CT image 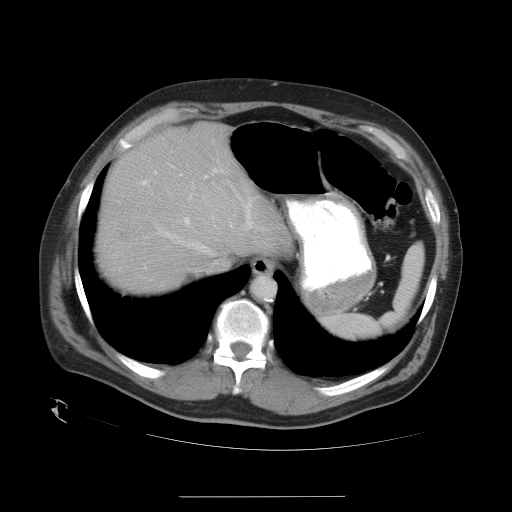

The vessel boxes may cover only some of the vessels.
6 hepatic vessel regions appear at <bbox>154, 171, 156, 174</bbox>, <bbox>141, 180, 147, 184</bbox>, <bbox>190, 241, 211, 253</bbox>, <bbox>186, 224, 188, 225</bbox>, <bbox>188, 196, 191, 200</bbox>, <bbox>157, 227, 179, 242</bbox>. The liver tumor appears at <bbox>121, 227, 130, 242</bbox>.